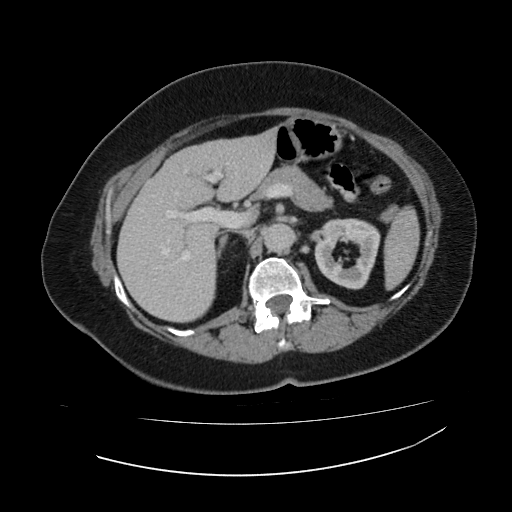 CT image.

- kidney: [315, 219, 379, 288]
- liver: [117, 128, 276, 321]